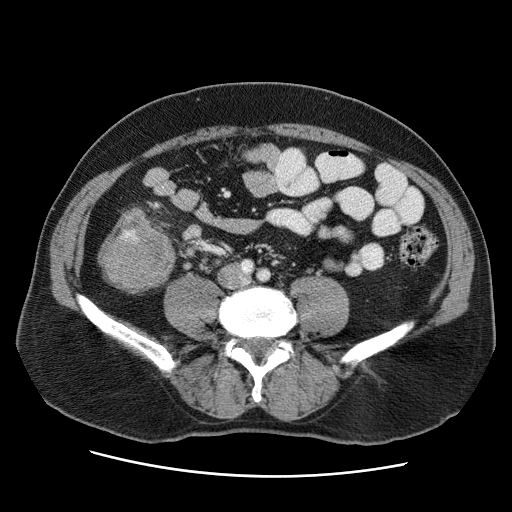
CT slice. 512x512.
Colon tumor — region(98, 209, 175, 291).